CT slice, Image size 512x512, Abdomen

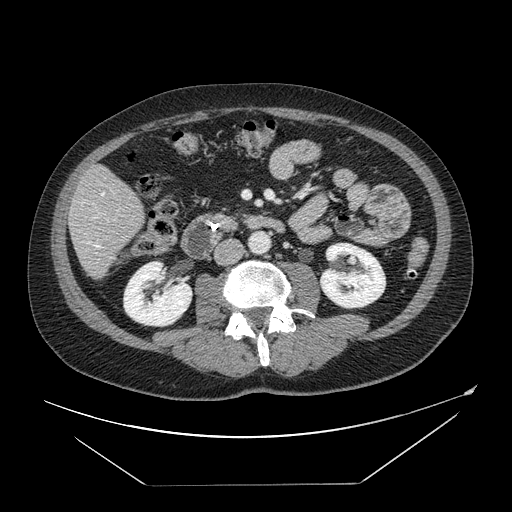
* pancreas: 213:215:235:230